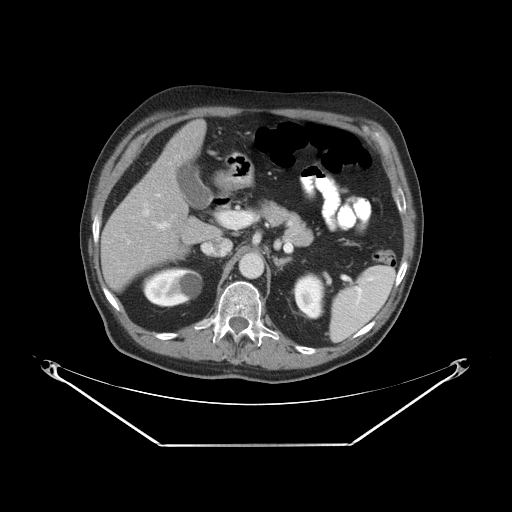
Image size 512x512; CT; Liver

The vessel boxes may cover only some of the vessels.
Findings:
• hepatic vessel: bbox=[155, 193, 161, 197]; bbox=[175, 156, 178, 158]; bbox=[172, 215, 174, 217]; bbox=[142, 202, 149, 216]; bbox=[127, 240, 130, 243]; bbox=[153, 218, 171, 228]; bbox=[168, 161, 171, 164]